CT slice, Image size 512x512, Field of view 387x387 mm, Pelvis

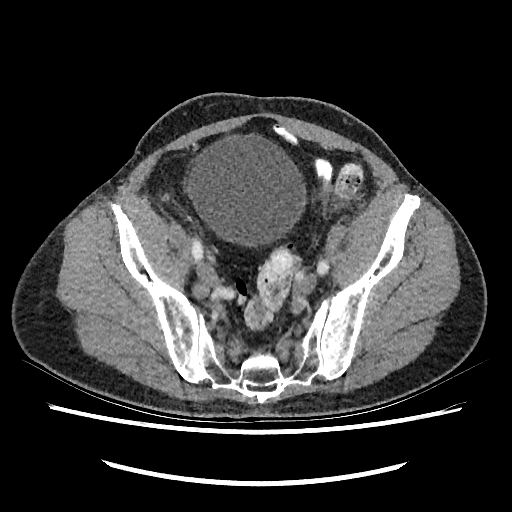
The urinary bladder is bounded by 186 133 306 247.